Computed tomography. Slice 16/132.
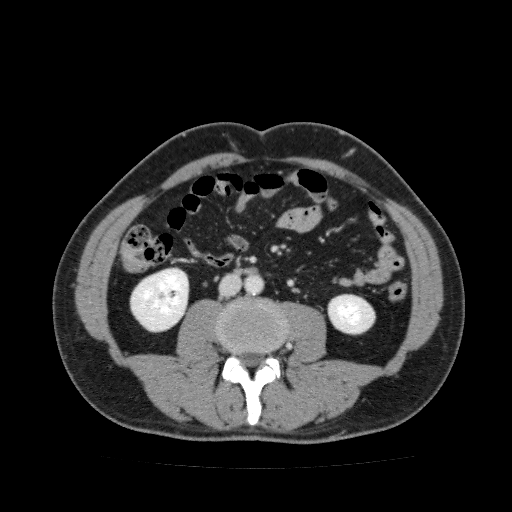

Kidney: (130,268,188,331), (328,295,374,333).